MRI | Field of view 35 mm wide, 1.00 mm slice spacing | Slice 26 of 39 | 35x53 px 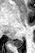 posterior hippocampus: (12,39,23,47)